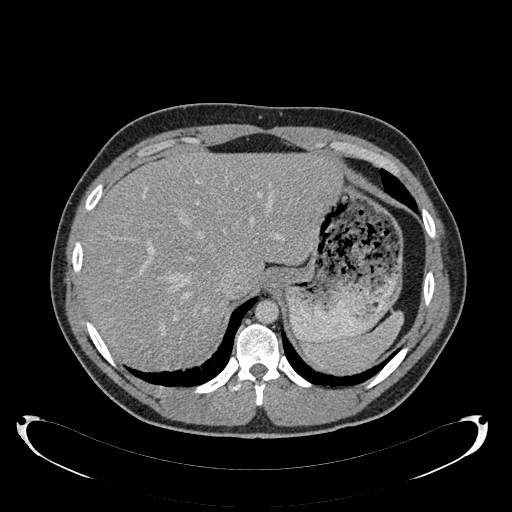 Liver, CT image, Image size 512x512
<segmentation>
  <liver>x1=82, y1=153, x2=337, y2=366</liver>
</segmentation>